FLAIR MR.
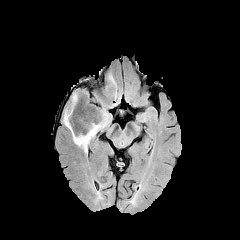
T1-weighted MR image.
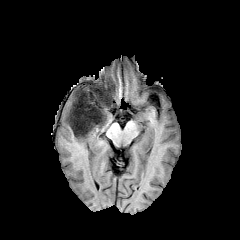
Post-contrast T1-weighted MR.
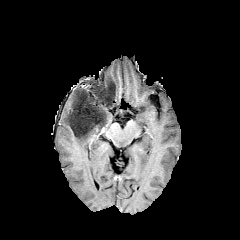
T2-weighted MR.
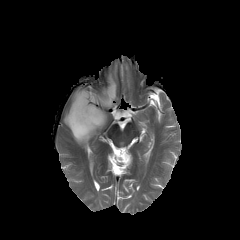
Head. 240x240.
The edema appears at l=63, t=95, r=110, b=151. 2 non-enhancing tumor core regions are bounded by l=92, t=78, r=115, b=108; l=74, t=100, r=106, b=137.